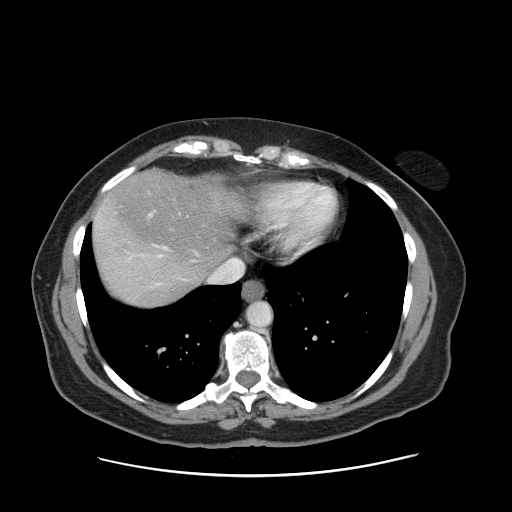 CT image | Abdomen | 512x512 px
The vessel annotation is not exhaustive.
* hepatic vessel: (149,210,155,216), (155,284,157,285)